CT; Abdomen; Slice 55 of 89

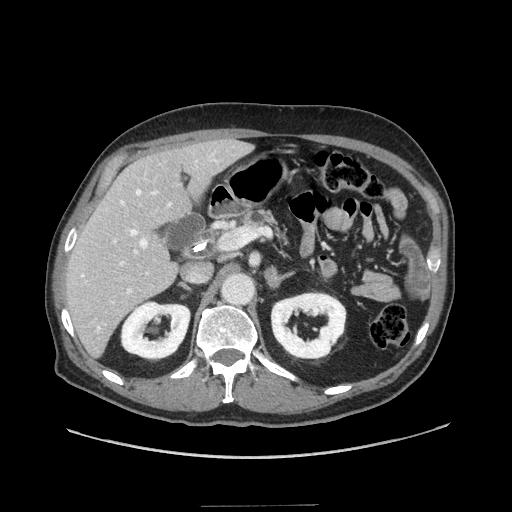

Segmented structures:
* pancreas: [244,210,273,224]